Slice index 562; Abdomen; CT scan slice 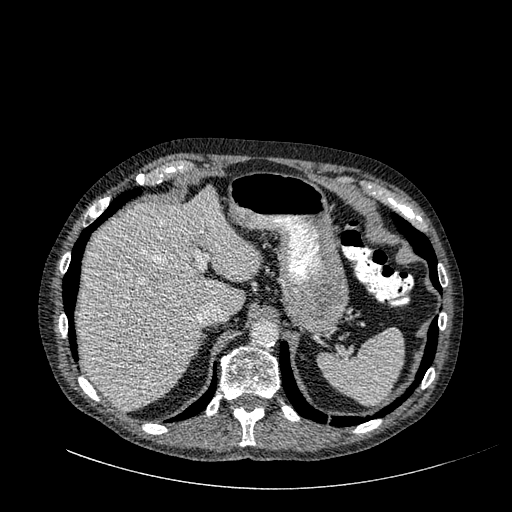
• liver: 77,186,258,409